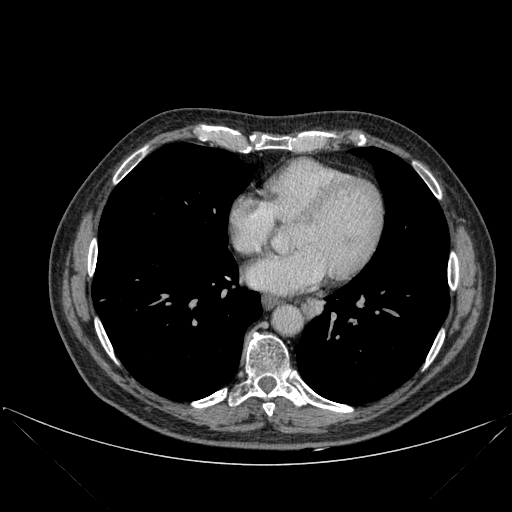 CT scan slice, Thorax
11 bone regions are located at (x1=88, y1=239, x2=97, y2=275), (x1=113, y1=147, x2=145, y2=183), (x1=234, y1=332, x2=352, y2=412), (x1=302, y1=131, x2=330, y2=135), (x1=426, y1=171, x2=441, y2=198), (x1=256, y1=135, x2=291, y2=149), (x1=192, y1=388, x2=226, y2=407), (x1=424, y1=331, x2=444, y2=367), (x1=448, y1=252, x2=458, y2=289), (x1=95, y1=320, x2=115, y2=360), (x1=263, y1=403, x2=274, y2=415). 2 lung regions are located at (x1=91, y1=143, x2=262, y2=401), (x1=297, y1=147, x2=449, y2=404).